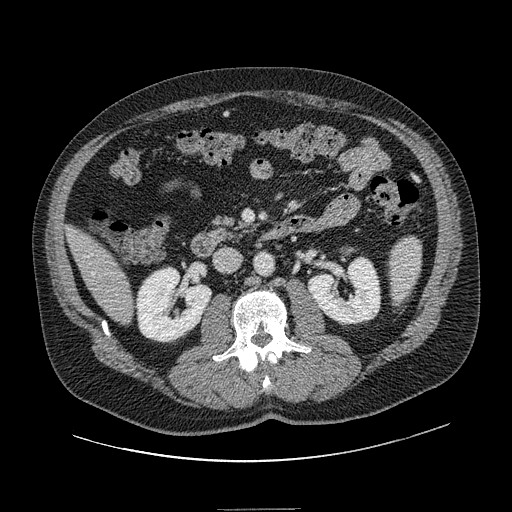
Computed tomography. 512x512 px. pancreas:
  - 214,216,256,238